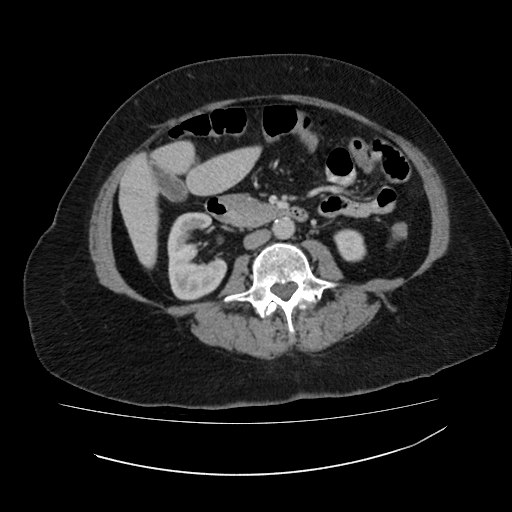
CT image
Segmented structures:
* hepatic lesion: bbox(121, 187, 137, 197)
* liver: bbox(120, 142, 259, 265)
* kidney: bbox(334, 229, 365, 260); bbox(168, 213, 226, 299)